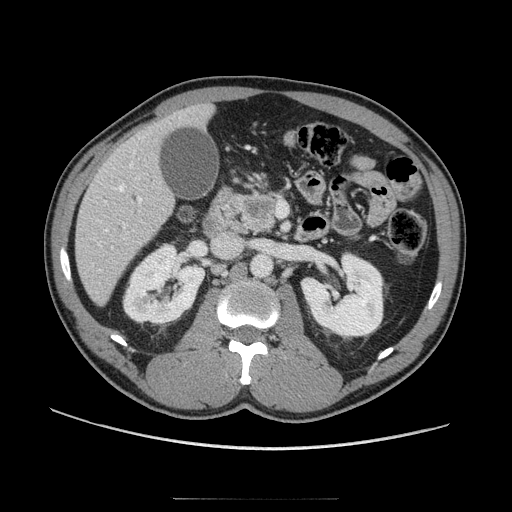
Abdomen | Computed tomography
pancreas: (left=234, top=192, right=277, bottom=235) | pancreatic tumor: (left=243, top=195, right=275, bottom=218)